Field of view 472 mm wide, 0.80 mm slice spacing; Slice 472 of 845; CT slice 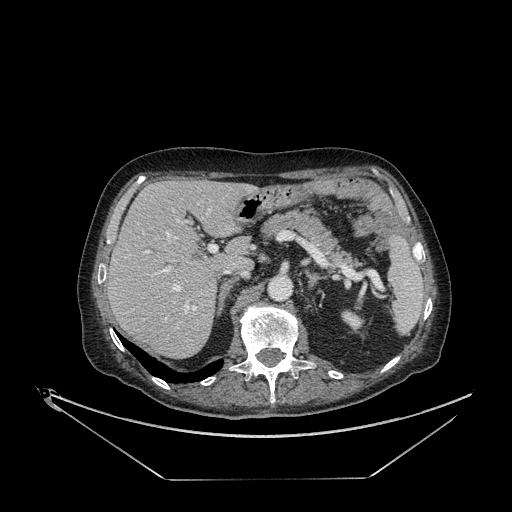

The liver is bounded by [x1=108, y1=181, x2=256, y2=358]. The kidney is at [x1=342, y1=311, x2=362, y2=329].